Computed tomography, 512x512 px, Field of view 436x436 mm, Abdomen 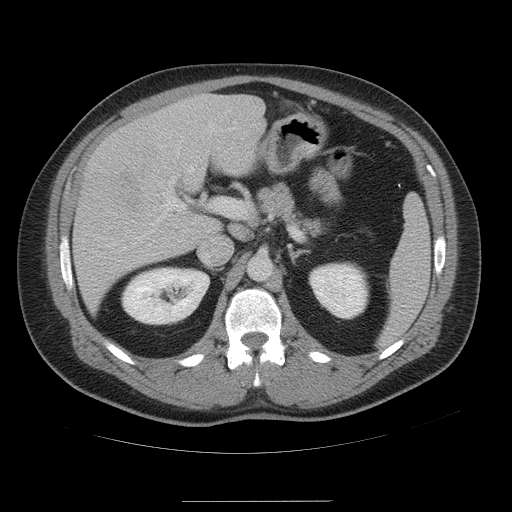

Spleen = bbox(380, 196, 429, 346).